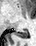
Magnetic resonance; 36x46 px
posterior hippocampus: 13:30:27:38